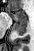
Medial temporal lobe. Magnetic resonance. Posterior hippocampus at 15,20,27,34.
Anterior hippocampus at 12,10,27,19.